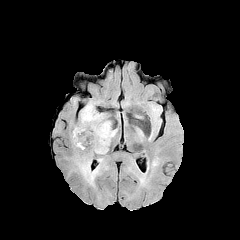
FLAIR MRI.
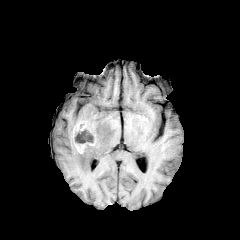
T1-weighted MR image.
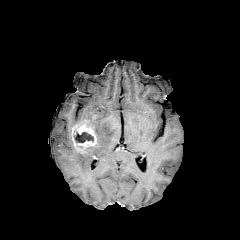
Post-contrast T1-weighted MR image.
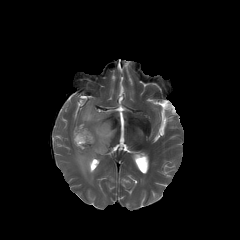
Same slice, T2-weighted MR.
Enhancing tumor: bounding box (left=72, top=123, right=96, bottom=152).
Non-enhancing tumor core: bounding box (left=74, top=132, right=93, bottom=142).
Edema: bounding box (left=75, top=99, right=117, bottom=185).